MRI. Slice 21/35.

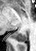
The posterior hippocampus is at 13 32 27 42.